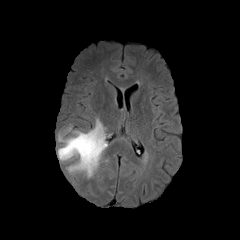
FLAIR magnetic resonance.
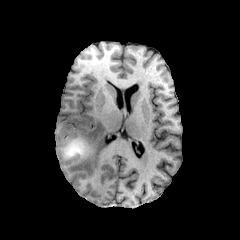
T1-weighted MRI.
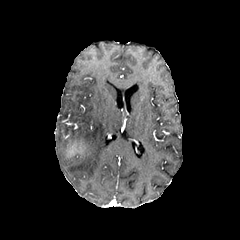
Post-contrast T1-weighted MR image.
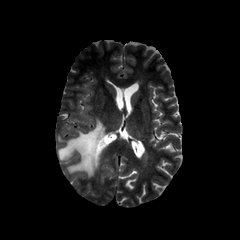
T2-weighted MR of the same slice.
non-enhancing_tumor_core:
  - <bbox>69, 144, 83, 155</bbox>
edema:
  - <bbox>58, 118, 107, 177</bbox>